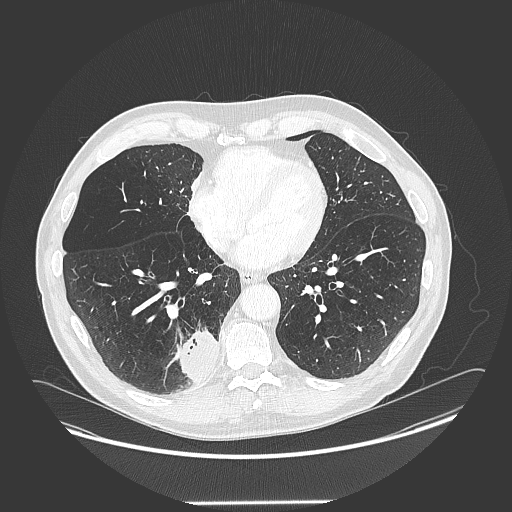 Chest | Computed tomography
Lung tumor: bounding box [176, 327, 217, 383].